240x240 px. Slice index 28. Head.
FLAIR MR.
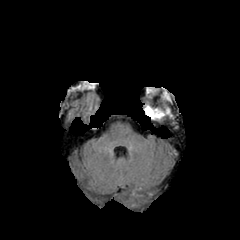
T1-weighted MRI.
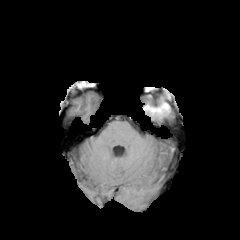
Post-contrast T1-weighted MR image.
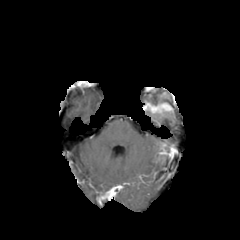
T2-weighted MRI.
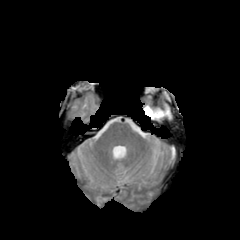
Segmented structures:
- edema: x1=151 y1=110 x2=173 y2=121
- enhancing tumor: x1=145 y1=103 x2=162 y2=114
- non-enhancing tumor core: x1=146 y1=110 x2=162 y2=118, x1=150 y1=103 x2=169 y2=107